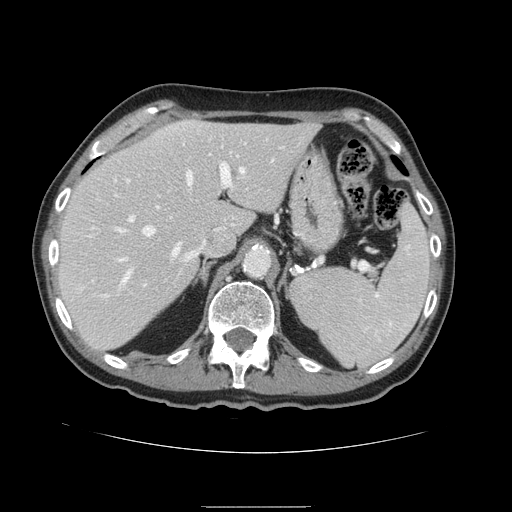
Computed tomography | Liver | Image size 512x512
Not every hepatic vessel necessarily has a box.
Hepatic vessel — (x1=213, y1=212, x2=245, y2=242), (x1=122, y1=271, x2=130, y2=283), (x1=187, y1=171, x2=193, y2=185), (x1=157, y1=206, x2=159, y2=207), (x1=117, y1=228, x2=124, y2=231), (x1=186, y1=235, x2=217, y2=258), (x1=240, y1=167, x2=244, y2=172), (x1=221, y1=162, x2=231, y2=186), (x1=173, y1=245, x2=179, y2=255), (x1=129, y1=216, x2=134, y2=220), (x1=143, y1=226, x2=154, y2=235), (x1=119, y1=258, x2=125, y2=260).